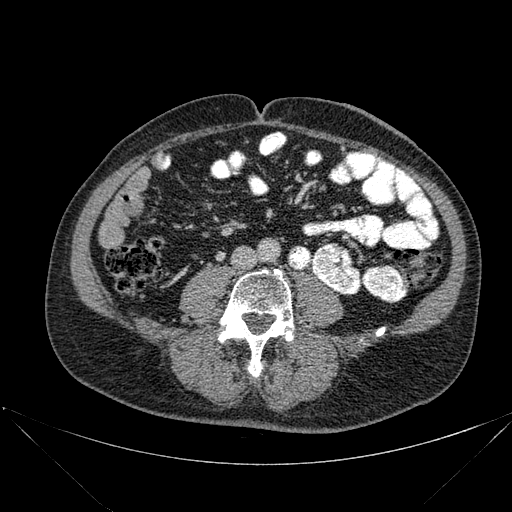
512x512 px, Computed tomography

2 bone regions appear at x1=376, y1=327, x2=384, y2=335; x1=218, y1=269, x2=293, y2=377.